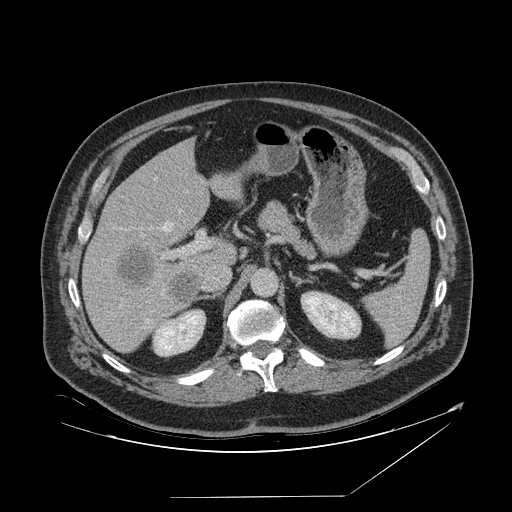
512x512. Computed tomography. {"spleen": ["rect(364, 232, 429, 346)"]}